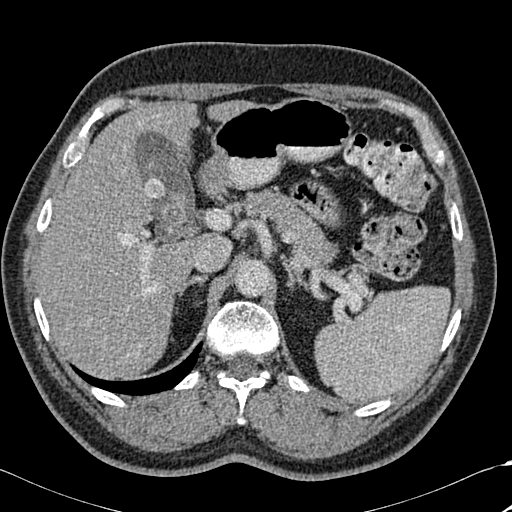 CT.

{"lung": [{"x1": 72, "y1": 342, "x2": 202, "y2": 395}], "bone": [{"x1": 92, "y1": 388, "x2": 123, "y2": 406}, {"x1": 356, "y1": 400, "x2": 389, "y2": 416}, {"x1": 288, "y1": 376, "x2": 308, "y2": 391}, {"x1": 34, "y1": 299, "x2": 48, "y2": 338}, {"x1": 67, "y1": 115, "x2": 96, "y2": 160}, {"x1": 442, "y1": 310, "x2": 460, "y2": 349}, {"x1": 451, "y1": 206, "x2": 462, "y2": 239}, {"x1": 207, "y1": 301, "x2": 278, "y2": 411}, {"x1": 176, "y1": 373, "x2": 198, "y2": 389}, {"x1": 37, "y1": 200, "x2": 51, "y2": 231}], "liver": [{"x1": 231, "y1": 101, "x2": 246, "y2": 107}, {"x1": 40, "y1": 103, "x2": 198, "y2": 379}]}